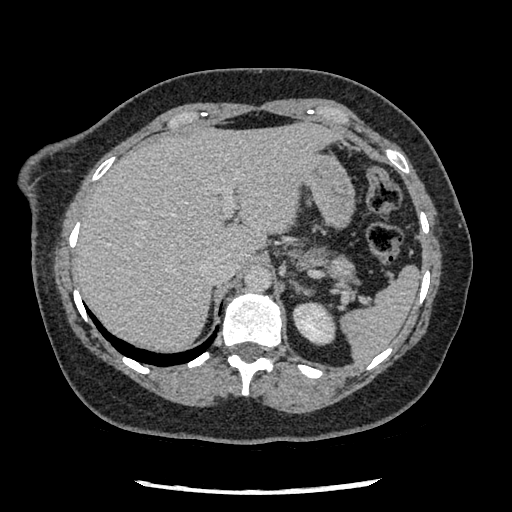 512x512 px | Computed tomography
pancreas: 293 246 357 284 | pancreatic tumor: 332 258 354 273